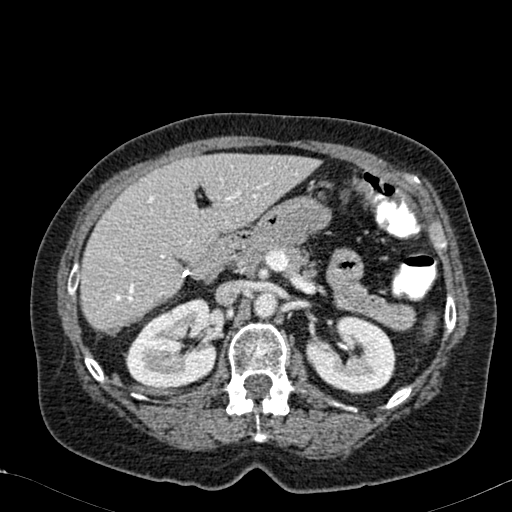
512x512 px. CT.
{
  "kidney": [
    "<box>126,300,215,388</box>",
    "<box>307,317,394,392</box>"
  ],
  "liver": [
    "<box>80,154,319,330</box>"
  ]
}